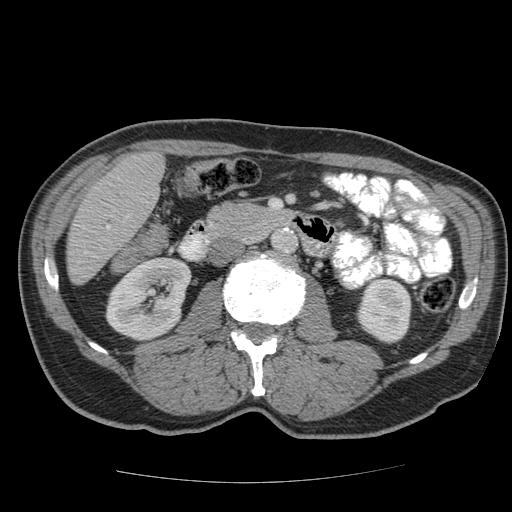 CT scan slice. Liver.

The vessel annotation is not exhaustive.
The hepatic vessel appears at 107:225:109:228.